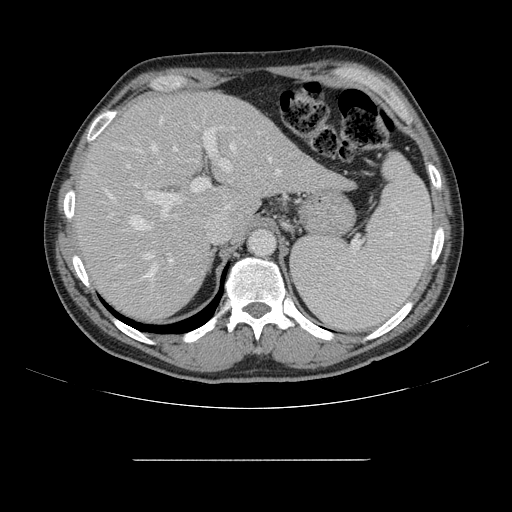

Computed tomography. Liver. Image size 512x512.

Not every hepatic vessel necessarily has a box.
{"partial": true, "hepatic_vessel": {"n_total": 17, "boxes": ["bbox=[230, 144, 235, 149]", "bbox=[168, 254, 172, 261]", "bbox=[203, 127, 218, 155]", "bbox=[191, 178, 209, 191]", "bbox=[134, 183, 137, 185]", "bbox=[127, 164, 129, 166]", "bbox=[130, 215, 150, 229]", "bbox=[230, 127, 234, 130]", "bbox=[104, 188, 115, 201]", "bbox=[143, 267, 154, 279]", "bbox=[143, 186, 145, 188]", "bbox=[144, 254, 151, 258]", "bbox=[220, 158, 230, 170]", "bbox=[276, 169, 280, 173]", "bbox=[149, 192, 180, 216]"]}}